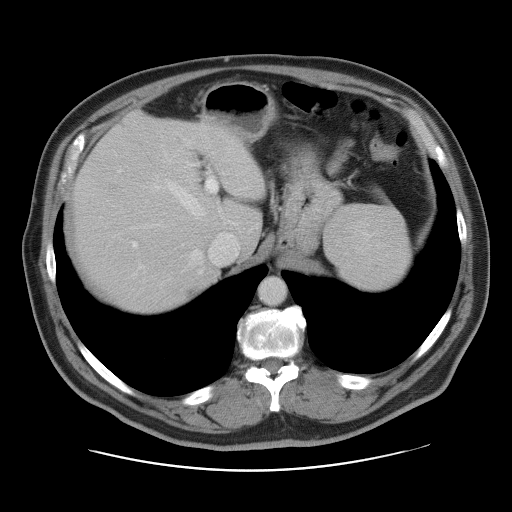
Liver, CT image
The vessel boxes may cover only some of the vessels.
hepatic_vessel:
  - x1=205 y1=172 x2=217 y2=192
  - x1=138 y1=264 x2=143 y2=268
  - x1=186 y1=162 x2=199 y2=165
  - x1=198 y1=269 x2=202 y2=274
  - x1=151 y1=181 x2=204 y2=216
  - x1=192 y1=251 x2=202 y2=262
  - x1=209 y1=232 x2=238 y2=265
  - x1=132 y1=241 x2=136 y2=246
liver_tumor:
  - x1=182 y1=285 x2=201 y2=299
  - x1=106 y1=179 x2=126 y2=194